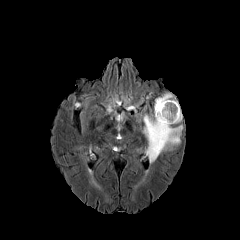
FLAIR MR image.
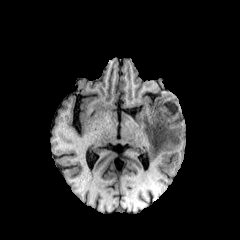
Same slice, T1-weighted MRI.
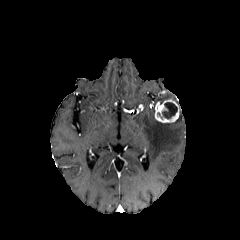
Post-contrast T1-weighted MR image of the same slice.
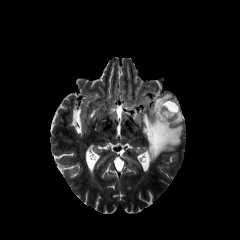
T2-weighted magnetic resonance.
Non-enhancing tumor core: (162,102,177,119).
Enhancing tumor: (154,99,179,123).
Edema: (155,92,173,102), (142,108,183,165).